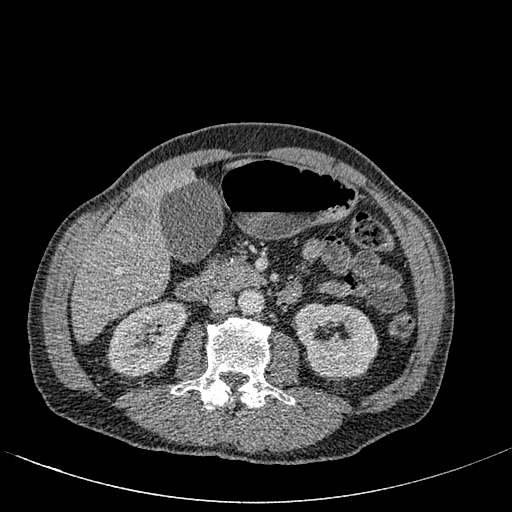
Computed tomography | Abdomen
2 kidney regions are located at left=295, top=303, right=377, bottom=377; left=108, top=302, right=187, bottom=376. The liver lesion is at left=118, top=197, right=153, bottom=232. 2 liver regions are located at left=227, top=158, right=250, bottom=167; left=73, top=168, right=194, bottom=342.